Liver; CT slice

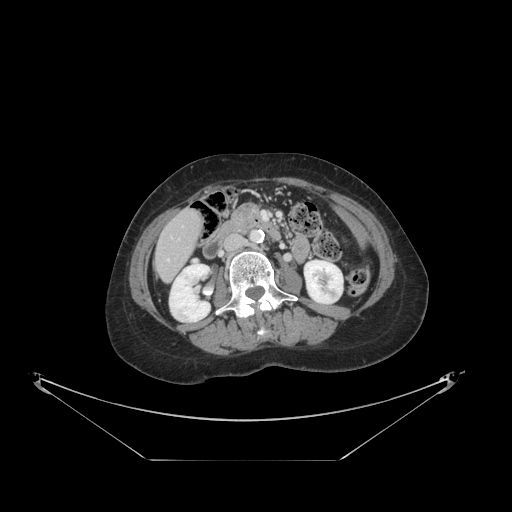
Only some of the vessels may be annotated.
The hepatic vessel is bounded by x1=167 y1=259 x2=169 y2=261.